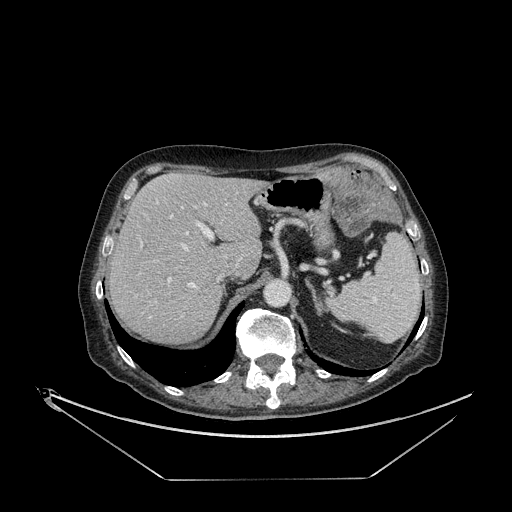
CT image

The liver lies within box(110, 173, 263, 344).